CT slice
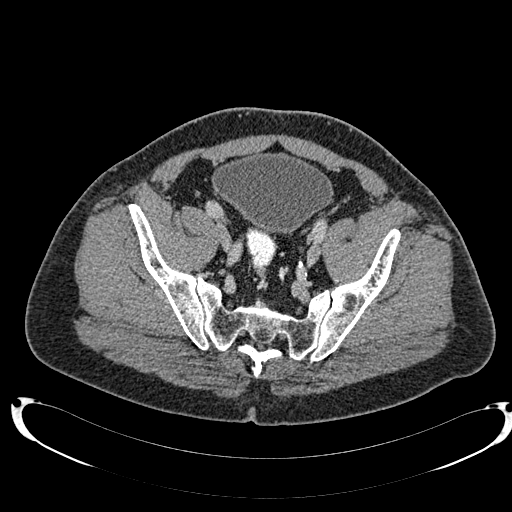 The urinary bladder lies within [212,152,331,233].